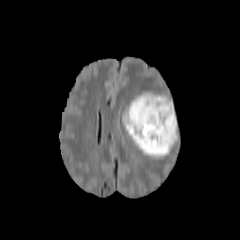
FLAIR MR.
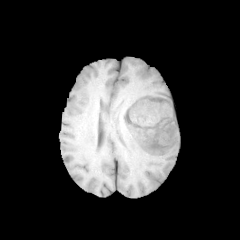
T1-weighted MRI of the same slice.
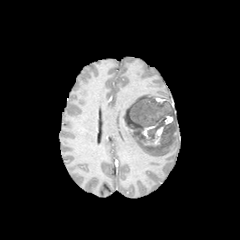
Post-contrast T1-weighted MR.
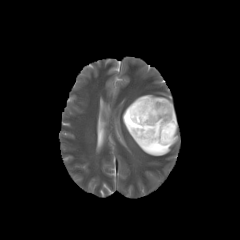
T2-weighted magnetic resonance.
Brain; 240x240
Edema: 126:129:177:156, 123:93:173:125.
Enhancing tumor: 164:115:173:124, 140:120:164:146.
Non-enhancing tumor core: 124:97:178:144.